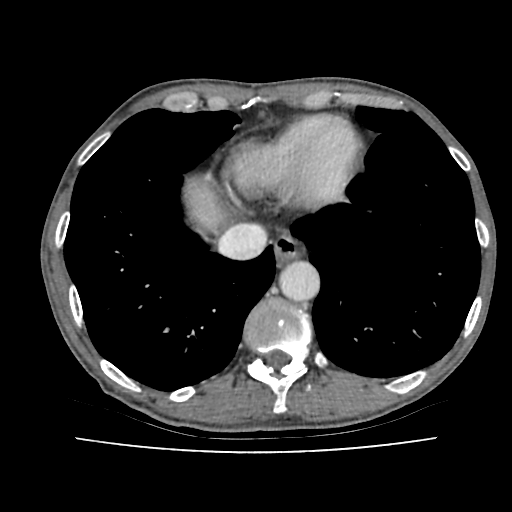
Image size 512x512; CT slice
liver:
  - <bbox>188, 177, 204, 191</bbox>